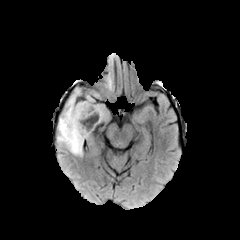
FLAIR MR.
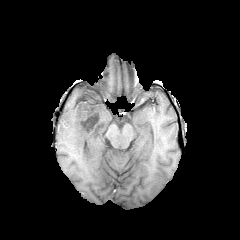
T1-weighted MR.
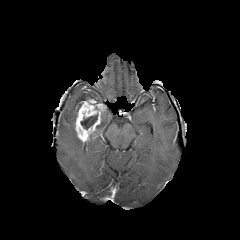
Post-contrast T1-weighted magnetic resonance.
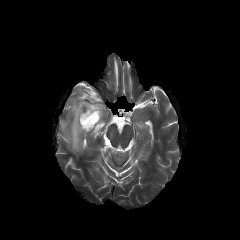
T2-weighted MR of the same slice.
Head
Annotated regions:
* enhancing tumor: [75, 98, 105, 142]
* edema: [57, 89, 83, 154]
* non-enhancing tumor core: [80, 92, 99, 103], [80, 114, 99, 131]